Slice 59/155. Image width 240 mm. 240x240.
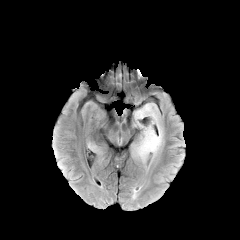
FLAIR magnetic resonance.
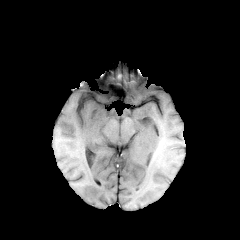
T1-weighted MR.
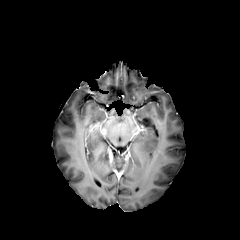
Same slice, post-contrast T1-weighted MRI.
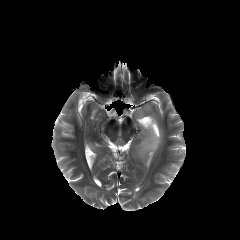
T2-weighted MRI of the same slice.
Edema at 133 102 164 162.